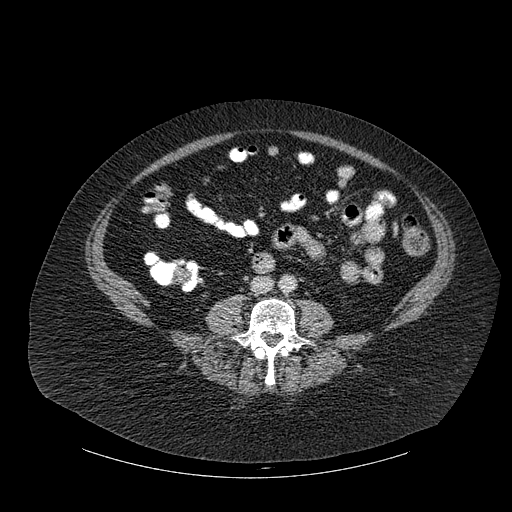 CT
bone:
  - (x1=235, y1=299, x2=308, y2=385)